Slice 88 of 155, Brain, Image width 240 mm
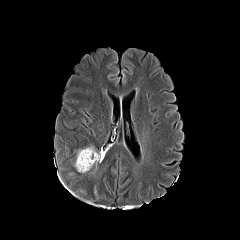
FLAIR magnetic resonance.
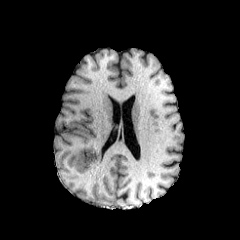
T1-weighted MR.
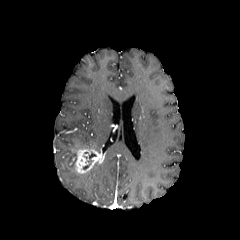
Post-contrast T1-weighted MR image of the same slice.
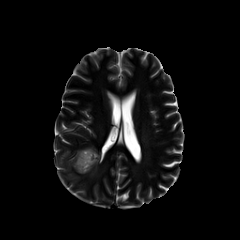
T2-weighted MRI.
Findings:
* enhancing tumor: left=74, top=148, right=105, bottom=173
* non-enhancing tumor core: left=87, top=152, right=97, bottom=162